CT image; 512x512 px; Slice index 517
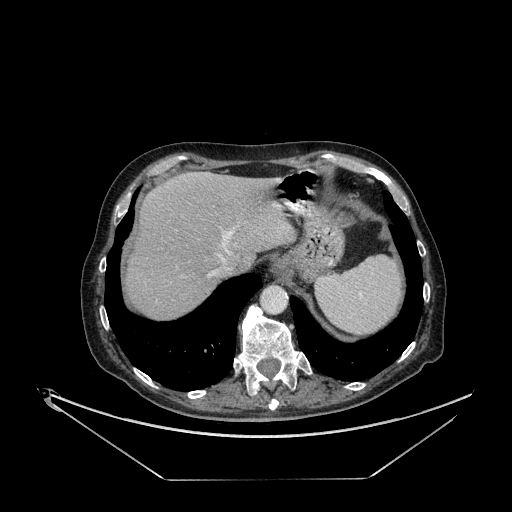
The liver appears at 126,172,293,318.